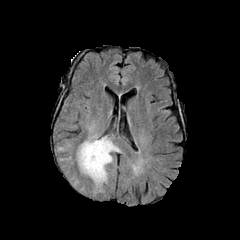
FLAIR MR.
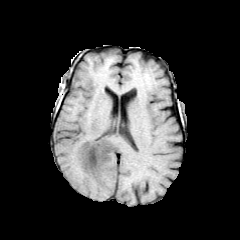
T1-weighted magnetic resonance.
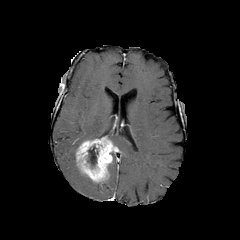
Post-contrast T1-weighted MR of the same slice.
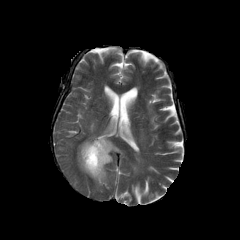
Same slice, T2-weighted magnetic resonance.
Findings:
* non-enhancing tumor core: rect(87, 146, 98, 166)
* enhancing tumor: rect(76, 137, 118, 182)
* edema: rect(83, 118, 102, 141); rect(91, 151, 116, 195); rect(109, 134, 124, 152)